Slice index 172. Image width 343 mm. Liver. Image size 512x512. CT scan slice.
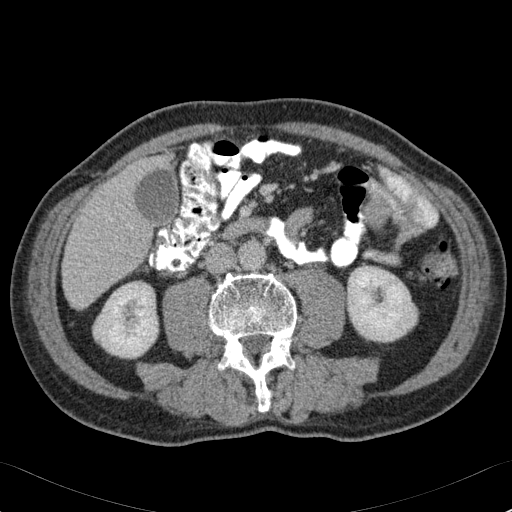 kidney:
  - l=347, t=266, r=416, b=341
  - l=93, t=282, r=157, b=357
liver:
  - l=63, t=158, r=153, b=307